MR image. Slice 30/36.

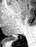
Posterior hippocampus = box(11, 38, 17, 40).